Image size 512x512; Computed tomography; Image width 374 mm 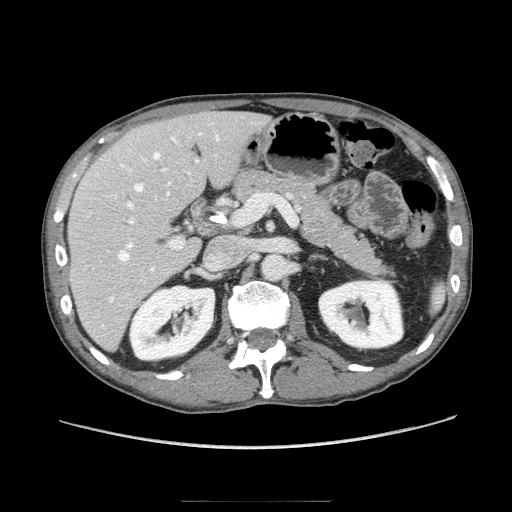
The pancreas is bounded by <box>232,171,390,275</box>.